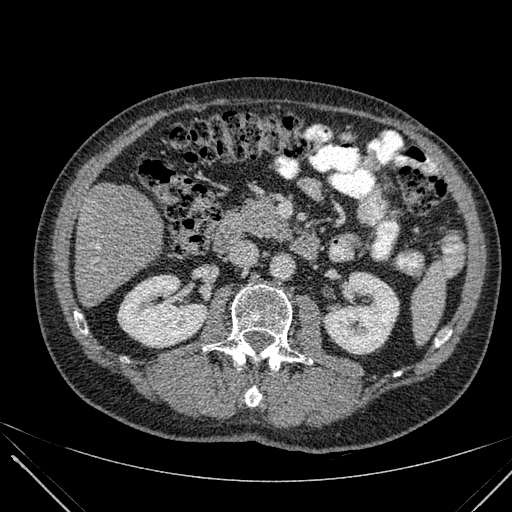

Computed tomography | 512x512 px | Liver
Segmented structures:
- kidney: rect(118, 275, 206, 346); rect(324, 273, 398, 353)
- liver: rect(75, 183, 162, 307)